CT slice

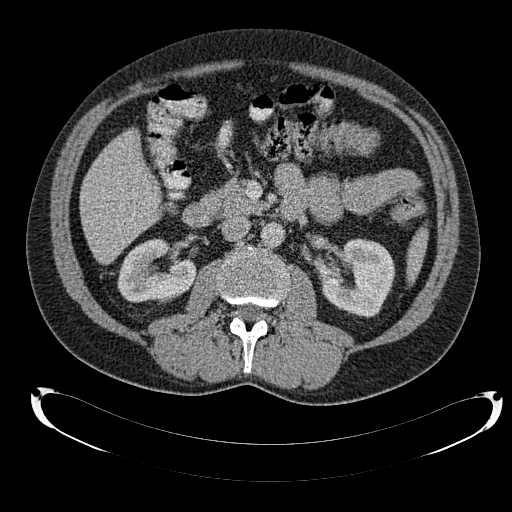 2 kidney regions appear at bbox(118, 239, 195, 301); bbox(316, 239, 393, 316). The liver lies within bbox(79, 131, 159, 263).